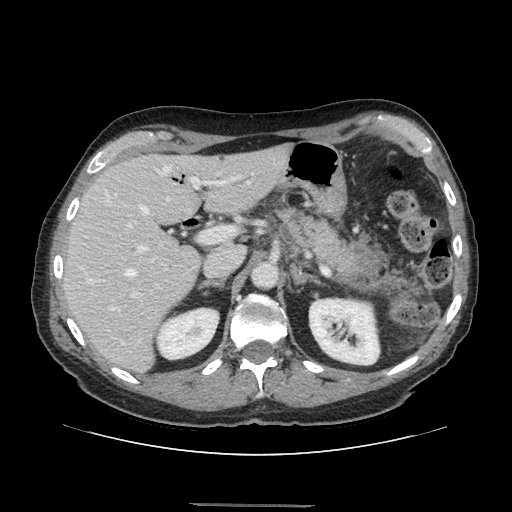

512x512 px; CT scan slice
Annotated regions:
* pancreas: 280:210:358:275